CT scan slice 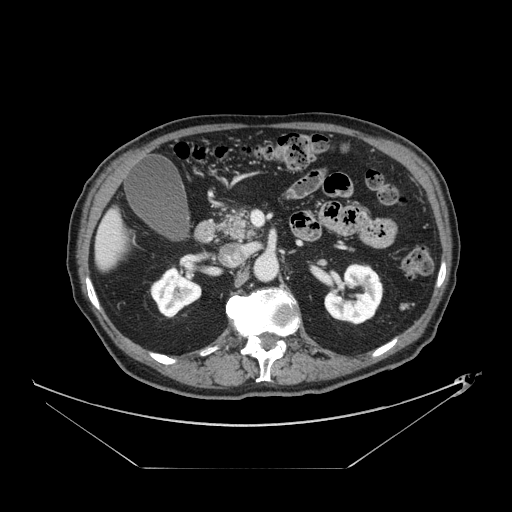
The pancreas is at x1=219, y1=211, x2=254, y2=241.